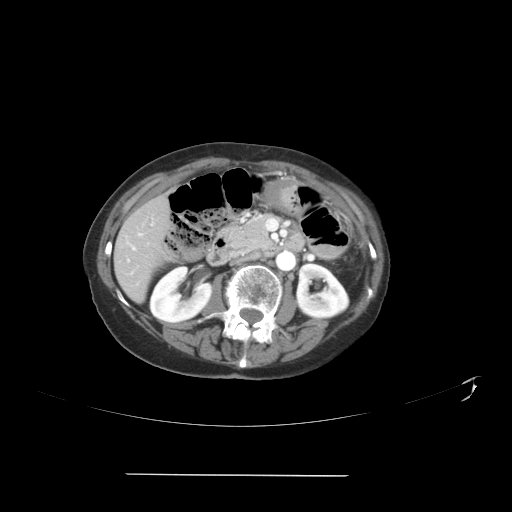
CT scan slice
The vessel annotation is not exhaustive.
Findings:
* hepatic vessel: rect(127, 259, 129, 261); rect(127, 241, 135, 250); rect(151, 223, 153, 225); rect(138, 233, 141, 235)